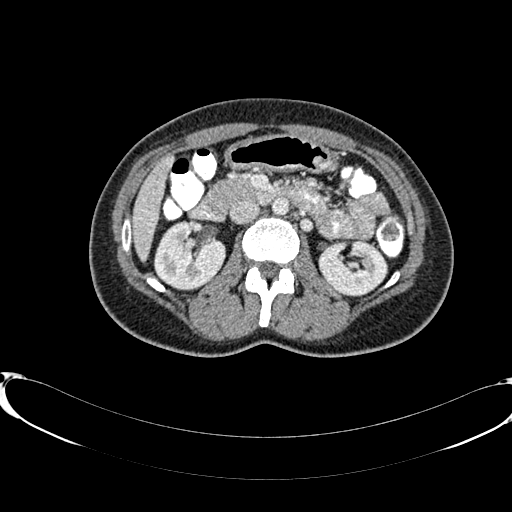
CT image, 512x512, Liver
The liver lies within x1=132, y1=155, x2=172, y2=260. 2 kidney regions appear at x1=155, y1=224, x2=224, y2=288; x1=320, y1=242, x2=385, y2=294.